Slice 63/168; CT image; Image size 512x512; Field of view 386x386 mm

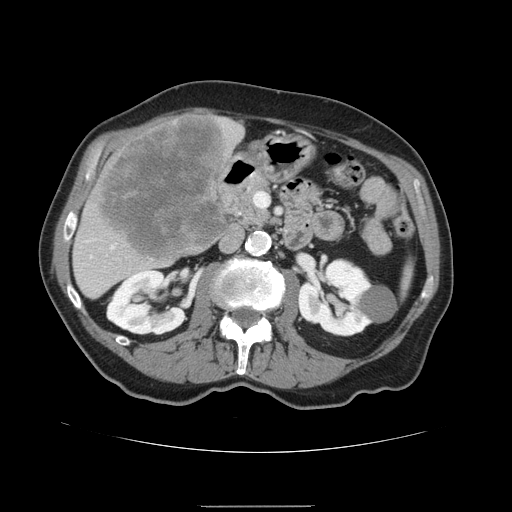 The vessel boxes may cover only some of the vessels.
Liver tumor = {"x1": 101, "y1": 117, "x2": 227, "y2": 259}.
Hepatic vessel = {"x1": 112, "y1": 245, "x2": 113, "y2": 247}.